Slice index 141; Image width 400 mm; CT scan slice; Lower abdomen
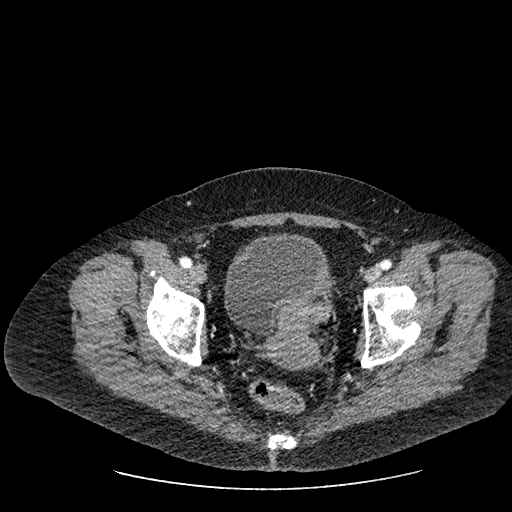

<segmentation>
  <urinary_bladder>[225,232,328,335]</urinary_bladder>
</segmentation>